CT slice, Slice index 102, Image size 512x512
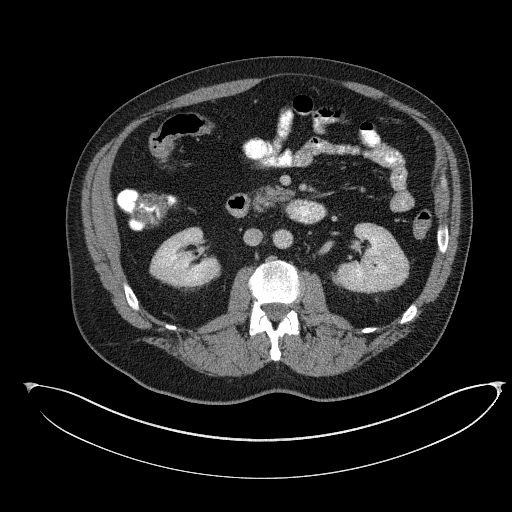

pancreas: [x1=254, y1=185, x2=288, y2=209]